512x512 px. Head. Computed tomography. 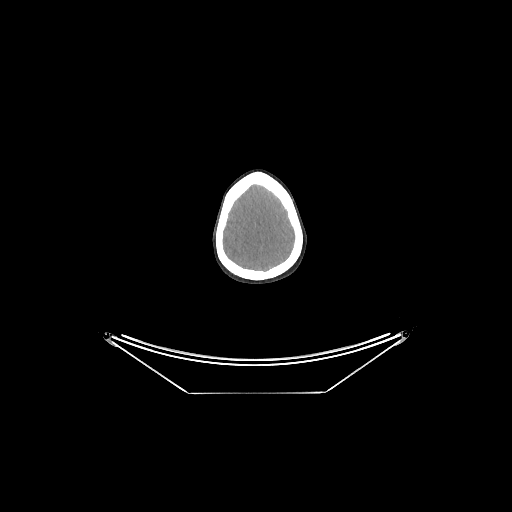
brain: l=222, t=184, r=295, b=271